Slice 46/89; Image size 512x512; CT scan slice

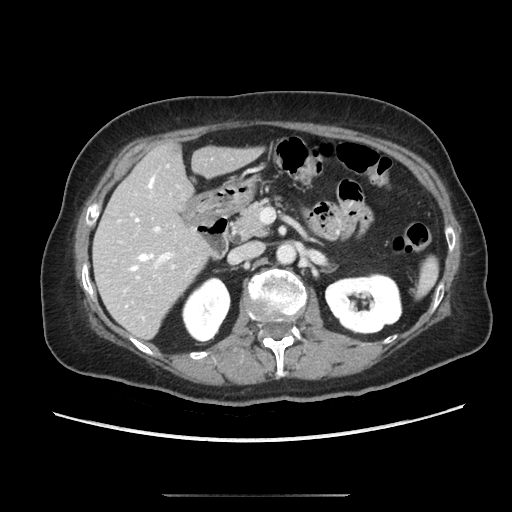
{
  "pancreas": [
    {"x1": 234, "y1": 203, "x2": 265, "y2": 239}
  ]
}